FLAIR magnetic resonance.
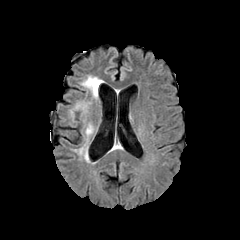
T1-weighted MR image.
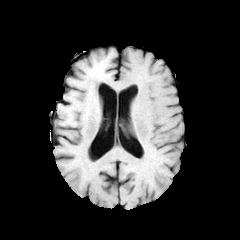
Post-contrast T1-weighted MR.
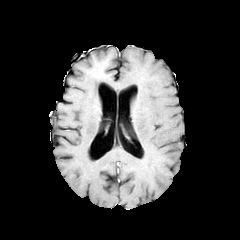
T2-weighted MRI.
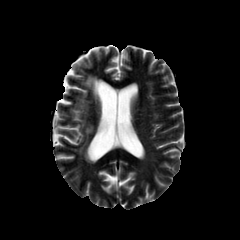
Head
3 edema regions are bounded by [x1=73, y1=100, x2=91, y2=113], [x1=77, y1=123, x2=94, y2=161], [x1=80, y1=75, x2=105, y2=101].